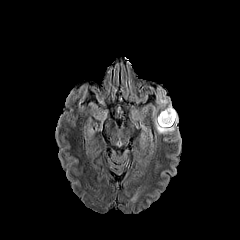
FLAIR MRI.
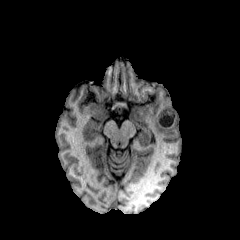
T1-weighted MR of the same slice.
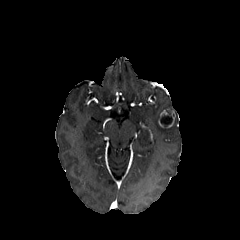
Post-contrast T1-weighted MR of the same slice.
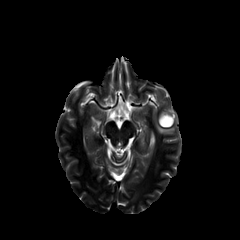
Same slice, T2-weighted MR.
Brain.
Non-enhancing tumor core: bounding box (161,115,172,124).
Edema: bounding box (138,129,150,150), (136,87,179,139).
Enhancing tumor: bounding box (158,108,175,127).